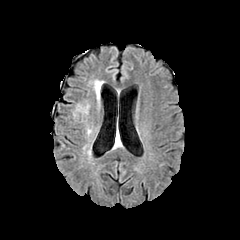
FLAIR MR.
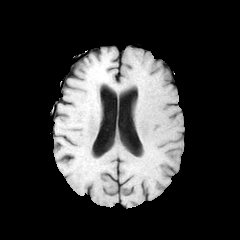
T1-weighted magnetic resonance of the same slice.
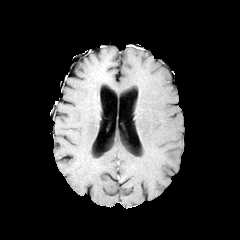
Post-contrast T1-weighted MR image of the same slice.
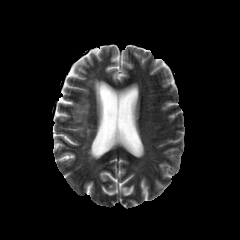
T2-weighted MR of the same slice.
Brain, Image size 240x240
Edema — {"x1": 74, "y1": 103, "x2": 89, "y2": 121}, {"x1": 93, "y1": 80, "x2": 102, "y2": 107}.